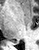

MR image.

posterior hippocampus: [14, 43, 17, 43]